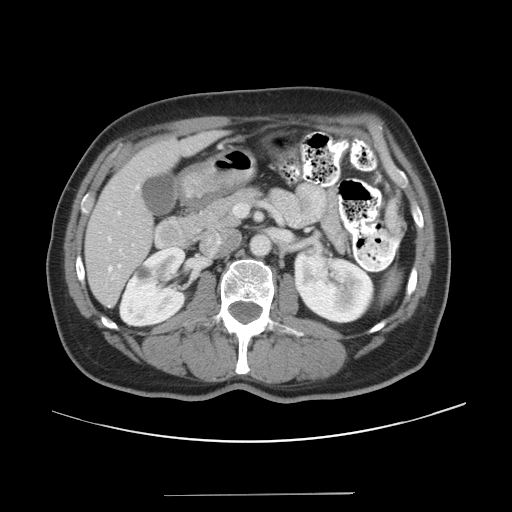
CT slice. Abdomen. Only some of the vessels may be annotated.
hepatic vessel: (left=136, top=185, right=138, bottom=189), (left=108, top=267, right=111, bottom=270), (left=118, top=264, right=120, bottom=266), (left=108, top=237, right=110, bottom=241), (left=119, top=212, right=120, bottom=214), (left=120, top=249, right=121, bottom=252)